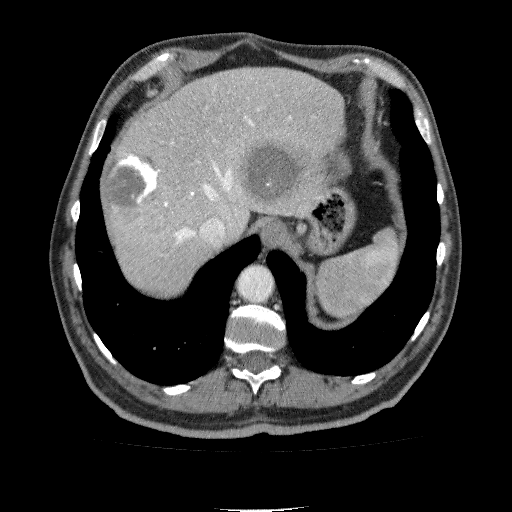
512x512, CT
liver lesion: 102 148 164 220, 318 152 339 175, 235 137 314 204 | liver: 106 68 350 296